240x240.
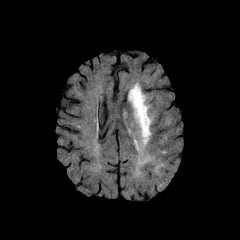
FLAIR MR.
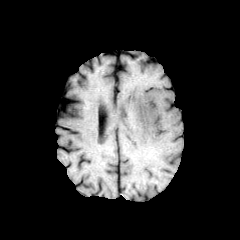
T1-weighted MR image.
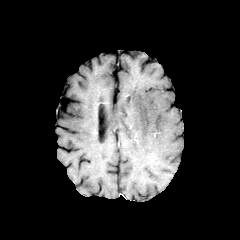
Post-contrast T1-weighted MR image.
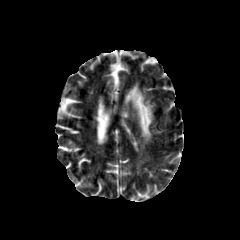
Same slice, T2-weighted MRI.
Edema: bounding box <bbox>127, 83, 153, 150</bbox>.